Computed tomography. Brain.
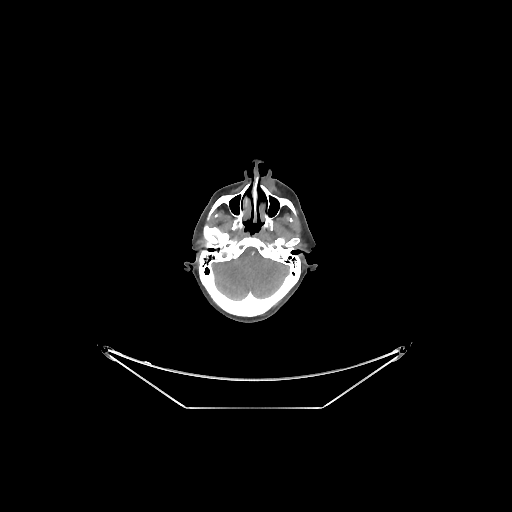 Brain — <bbox>212, 246, 289, 300</bbox>.
Bone — <bbox>261, 185, 296, 215</bbox>, <bbox>229, 211, 242, 230</bbox>, <bbox>263, 216, 274, 230</bbox>, <bbox>199, 225, 300, 316</bbox>, <bbox>207, 184, 249, 219</bbox>, <bbox>253, 180, 257, 213</bbox>.